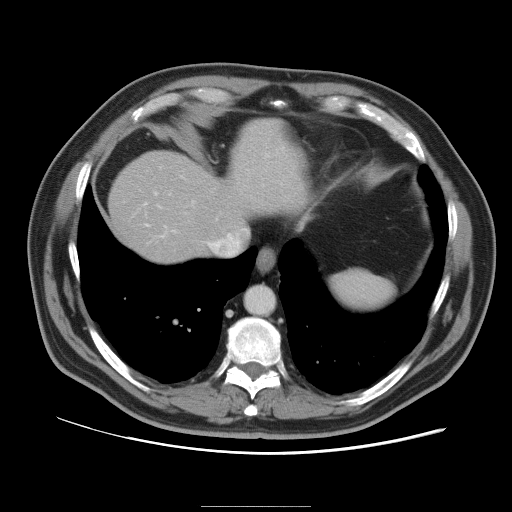
Liver. CT scan slice.

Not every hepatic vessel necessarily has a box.
partial: true
hepatic_vessel:
  # 15 of 16 shown
  - <bbox>264, 154, 268, 157</bbox>
  - <bbox>280, 180, 282, 184</bbox>
  - <bbox>247, 169, 248, 174</bbox>
  - <bbox>206, 241, 209, 244</bbox>
  - <bbox>180, 176, 184, 178</bbox>
  - <bbox>145, 224, 148, 225</bbox>
  - <bbox>143, 202, 146, 205</bbox>
  - <bbox>154, 193, 157, 194</bbox>
  - <bbox>158, 205, 160, 207</bbox>
  - <bbox>282, 171, 291, 179</bbox>
  - <bbox>159, 234, 164, 237</bbox>
  - <bbox>164, 226, 166, 229</bbox>
  - <bbox>190, 200, 194, 206</bbox>
  - <bbox>168, 192, 170, 194</bbox>
  - <bbox>171, 230, 177, 232</bbox>